CT scan slice | Slice index 249
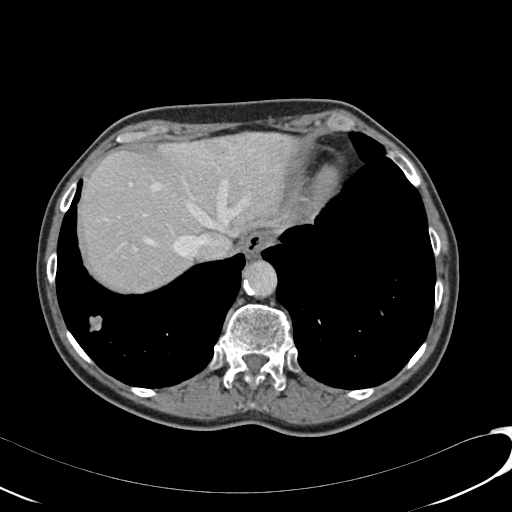 liver: bbox(81, 133, 299, 290) | liver lesion: bbox(210, 144, 225, 153); bbox(228, 137, 237, 145)